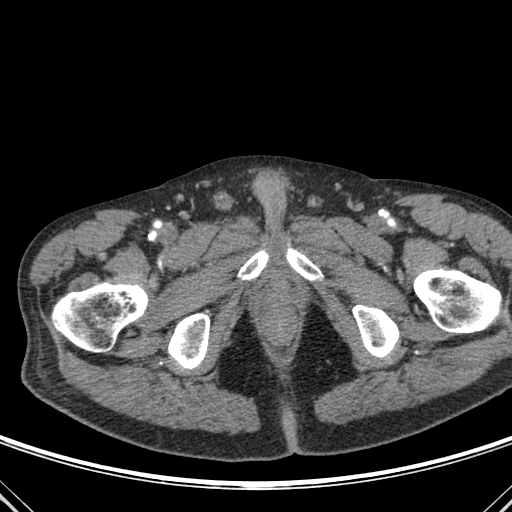

CT slice; Image size 512x512
Bone: <box>52,282,150,351</box>, <box>352,305,399,357</box>, <box>238,248,273,280</box>, <box>283,247,323,280</box>, <box>413,269,502,332</box>, <box>168,313,209,369</box>.